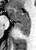 MRI slice

- posterior hippocampus: bbox(16, 23, 30, 35)
- anterior hippocampus: bbox(7, 7, 30, 22)